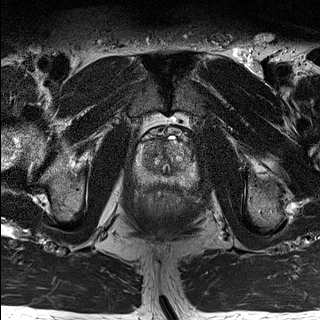
T2-weighted MR image.
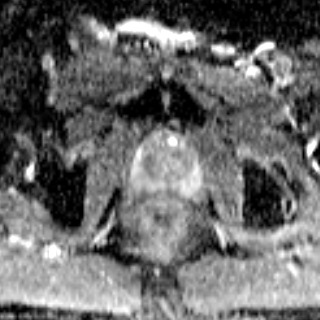
ADC magnetic resonance.
320x320 px
Annotated regions:
• prostate transition zone: box=[143, 139, 196, 175]
• prostate peripheral zone: box=[137, 144, 199, 189]